CT scan slice, Image size 512x512, Liver
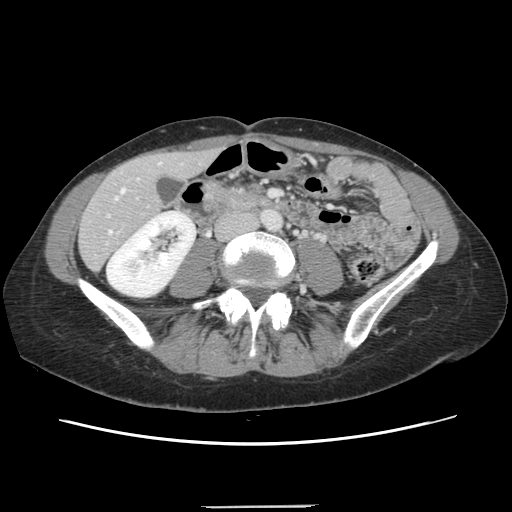 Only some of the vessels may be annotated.
3 hepatic vessel regions appear at rect(108, 230, 111, 233); rect(115, 197, 117, 199); rect(121, 188, 124, 192).